Slice index 449, CT scan slice, Field of view 348x348 mm, Liver, 512x512 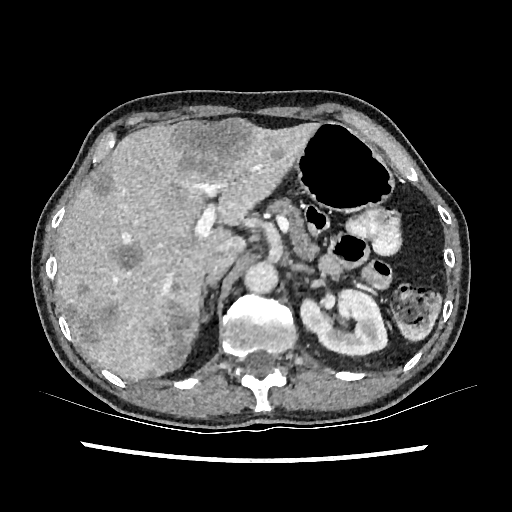
8 hepatic lesion regions are bounded by (91, 171, 112, 196), (168, 118, 256, 180), (64, 302, 119, 341), (111, 244, 143, 270), (165, 184, 188, 206), (150, 300, 196, 369), (77, 283, 89, 296), (270, 145, 286, 161). The kidney is at (301, 290, 386, 358). The liver appears at (58, 123, 320, 379).